Head
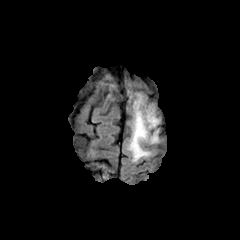
FLAIR MR.
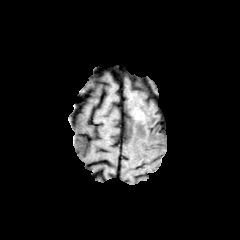
Same slice, T1-weighted MR image.
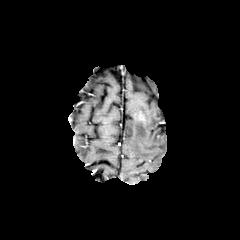
Post-contrast T1-weighted MR of the same slice.
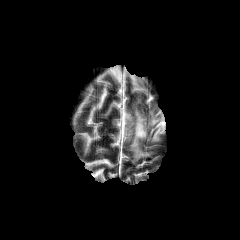
T2-weighted MR image of the same slice.
The non-enhancing tumor core appears at bbox=[135, 113, 146, 123]. The edema is bounded by bbox=[127, 96, 160, 162].